Slice index 85 | Field of view 240x240 mm | Image size 240x240
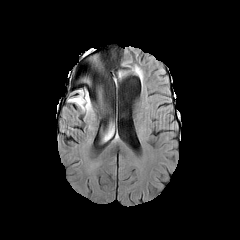
FLAIR MRI.
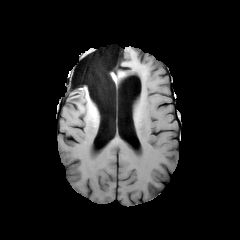
Same slice, T1-weighted MR image.
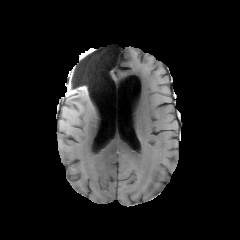
Same slice, post-contrast T1-weighted MR image.
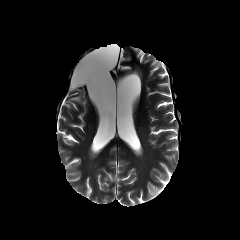
T2-weighted MR of the same slice.
The edema is at region(67, 88, 92, 118).